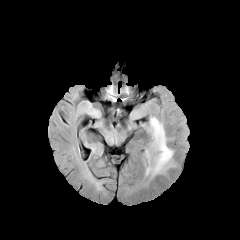
FLAIR magnetic resonance.
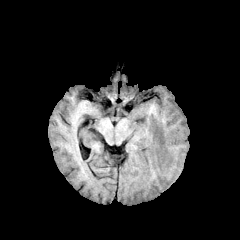
T1-weighted MRI.
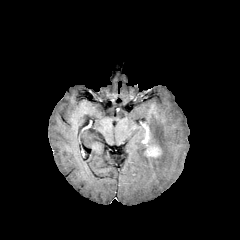
Same slice, post-contrast T1-weighted MR image.
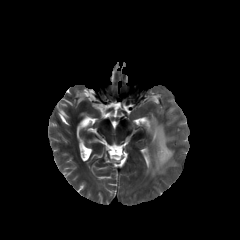
T2-weighted MR image of the same slice.
Head.
The edema is located at box=[141, 115, 173, 174].